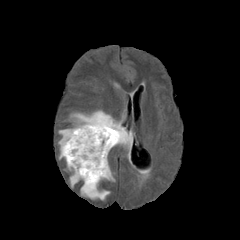
FLAIR MR.
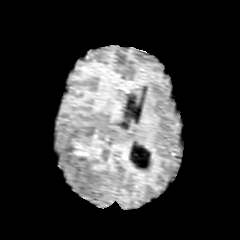
T1-weighted magnetic resonance.
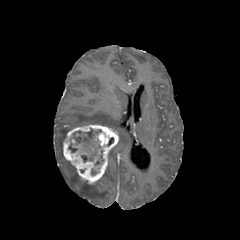
Post-contrast T1-weighted MR image of the same slice.
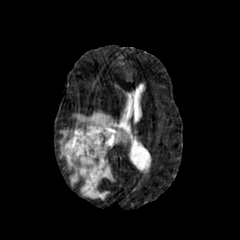
Same slice, T2-weighted MR image.
240x240.
<segmentation>
  <edema>bbox=[58, 128, 69, 159]; bbox=[103, 165, 114, 181]; bbox=[66, 162, 78, 187]; bbox=[80, 182, 109, 200]; bbox=[71, 111, 132, 146]</edema>
  <non-enhancing_tumor_core>bbox=[73, 130, 97, 145]</non-enhancing_tumor_core>
  <enhancing_tumor>bbox=[62, 123, 119, 184]</enhancing_tumor>
</segmentation>